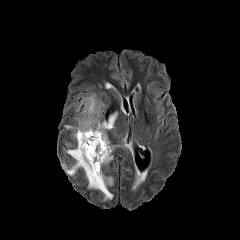
FLAIR MR image.
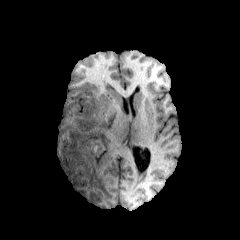
T1-weighted MRI.
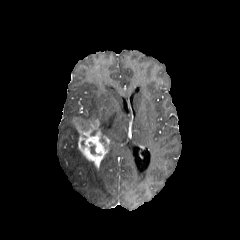
Post-contrast T1-weighted MRI.
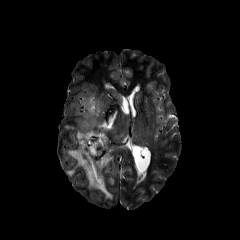
T2-weighted MRI.
edema:
  - (99,112,117,134)
  - (76,94,104,120)
  - (61,145,118,201)
enhancing_tumor:
  - (73,116,109,165)